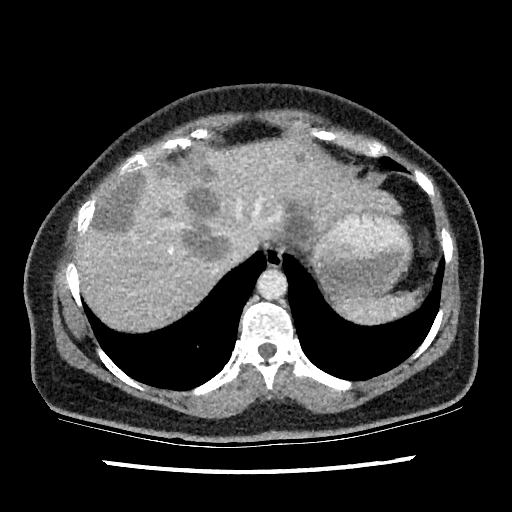
CT image.

<segmentation>
  <liver>bbox=[75, 137, 401, 329]</liver>
  <hepatic_lesion>bbox=[295, 152, 304, 162]; bbox=[160, 163, 180, 177]; bbox=[183, 223, 227, 257]; bbox=[277, 201, 314, 248]; bbox=[94, 172, 145, 231]; bbox=[187, 188, 218, 217]</hepatic_lesion>
</segmentation>